FLAIR MRI.
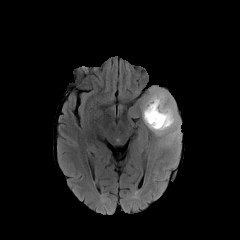
T1-weighted MR.
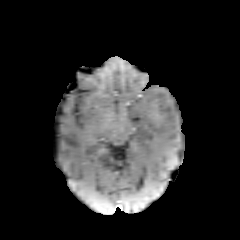
Post-contrast T1-weighted MRI.
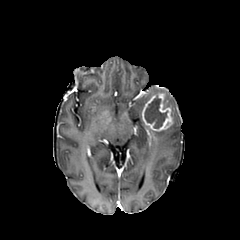
T2-weighted MR image.
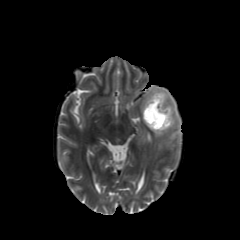
Head
The enhancing tumor is located at l=142, t=93, r=173, b=131. 2 non-enhancing tumor core regions appear at l=164, t=97, r=170, b=107; l=145, t=97, r=166, b=128. The edema is located at l=140, t=85, r=182, b=157.